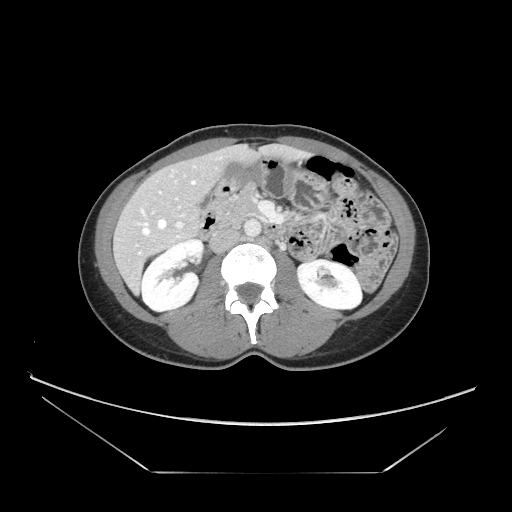 512x512 | CT slice

The pancreas appears at l=216, t=185, r=261, b=227.